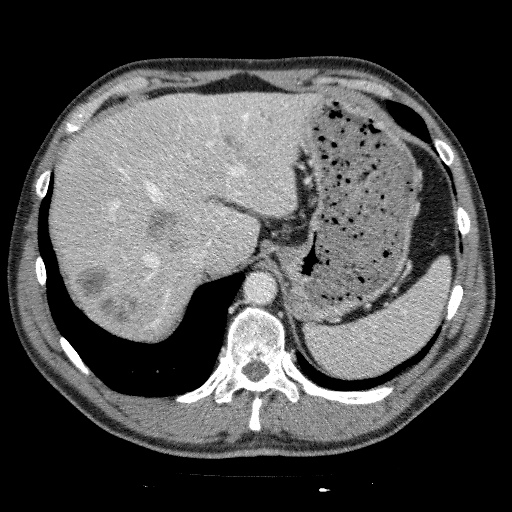 Abdomen | CT
{
  "focal_liver_lesion": [
    "(221,135,260,169)",
    "(98,292,140,325)",
    "(75,264,112,300)",
    "(143,206,187,254)"
  ],
  "liver": [
    "(51,91,319,340)"
  ]
}